240x240 | Head
FLAIR MR image.
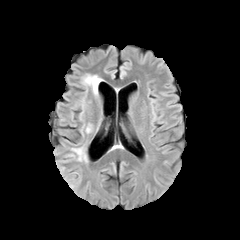
T1-weighted MR image.
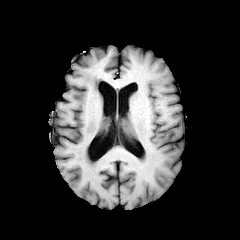
Post-contrast T1-weighted MR image.
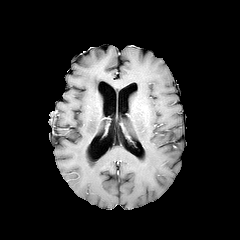
T2-weighted MRI.
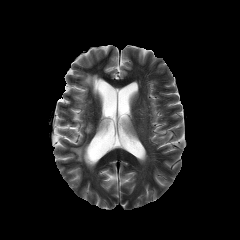
3 edema regions are located at 84,123,92,133; 71,144,87,162; 80,73,102,115.